Slice 56 of 155
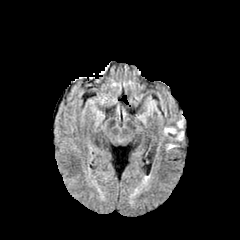
FLAIR MR image.
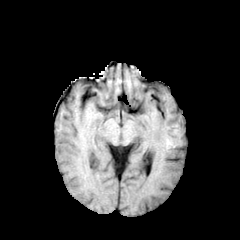
T1-weighted MRI of the same slice.
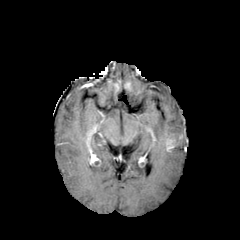
Post-contrast T1-weighted MR image.
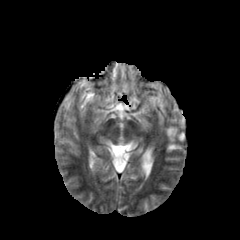
T2-weighted MR.
The edema lies within (164,118,184,140).